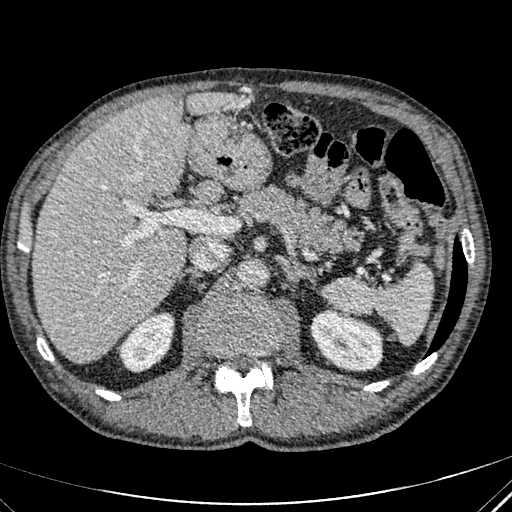
CT

2 liver regions are bounded by bbox(197, 183, 219, 200); bbox(33, 92, 237, 361). 2 kidney regions are bounded by bbox(312, 312, 381, 369); bbox(121, 314, 172, 370). The liver lesion lies within bbox(157, 95, 178, 108).